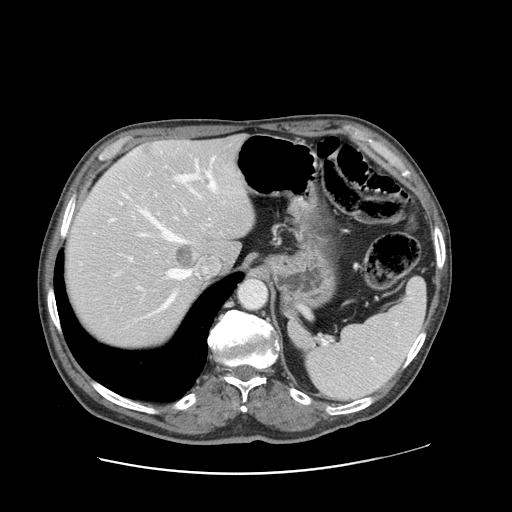 CT scan slice | 512x512

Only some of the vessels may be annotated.
Findings:
• hepatic vessel: bbox(130, 258, 131, 260); bbox(137, 287, 139, 288); bbox(206, 171, 215, 189); bbox(140, 210, 184, 242); bbox(120, 203, 122, 204); bbox(176, 159, 198, 194); bbox(168, 269, 190, 278); bbox(162, 294, 174, 308); bbox(110, 219, 114, 220); bbox(212, 157, 213, 161); bbox(140, 234, 146, 235)
• liver tumor: bbox(142, 143, 150, 152); bbox(176, 245, 194, 269)